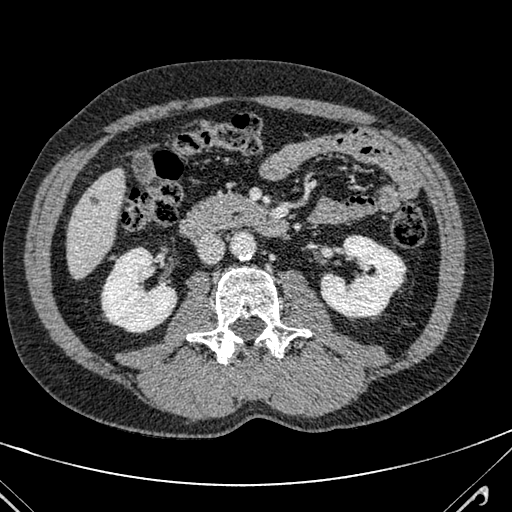

Computed tomography | Image size 512x512 | Abdomen
Focal liver lesion: bounding box <bbox>90, 196, 99, 203</bbox>.
Liver: bounding box <bbox>67, 169, 123, 277</bbox>.